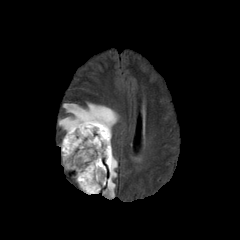
FLAIR MR.
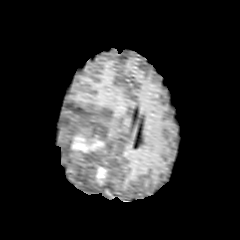
Same slice, T1-weighted MR image.
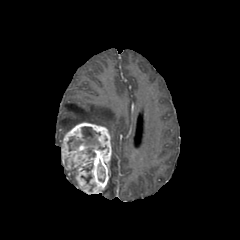
Post-contrast T1-weighted MR image of the same slice.
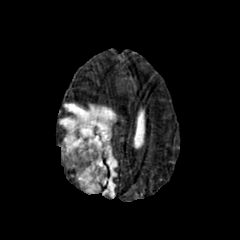
T2-weighted MRI.
edema: [59, 103, 117, 134], [104, 155, 117, 198] | non-enhancing tumor core: [83, 127, 95, 137] | enhancing tumor: [61, 122, 112, 194]